Computed tomography. Liver. Slice index 68. 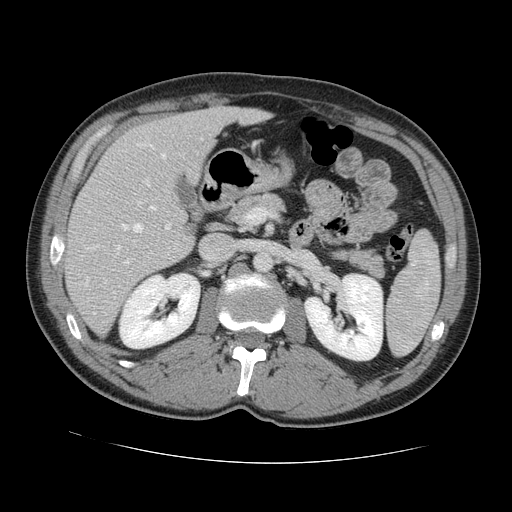

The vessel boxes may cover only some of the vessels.
Segmented structures:
• hepatic vessel (largest 15 of 17): (116, 245, 120, 253), (123, 261, 128, 263), (112, 292, 115, 293), (83, 276, 88, 286), (150, 251, 151, 253), (85, 245, 97, 249), (135, 137, 149, 146), (161, 153, 164, 157), (132, 223, 141, 232), (135, 200, 143, 204), (165, 223, 169, 228), (122, 225, 127, 229), (144, 179, 148, 186), (149, 205, 155, 209), (179, 153, 183, 157)